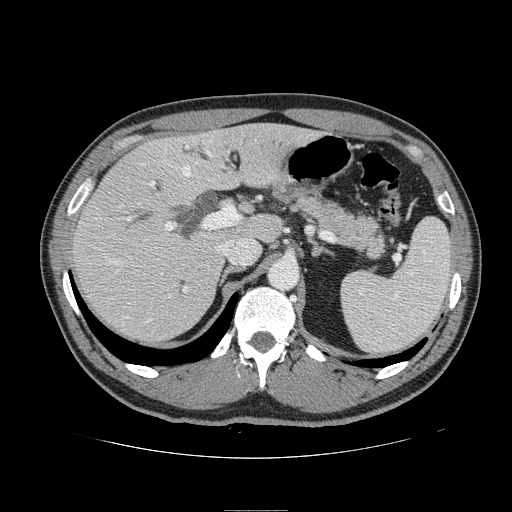 CT slice | 512x512 px
The pancreas lies within l=296, t=197, r=386, b=258.